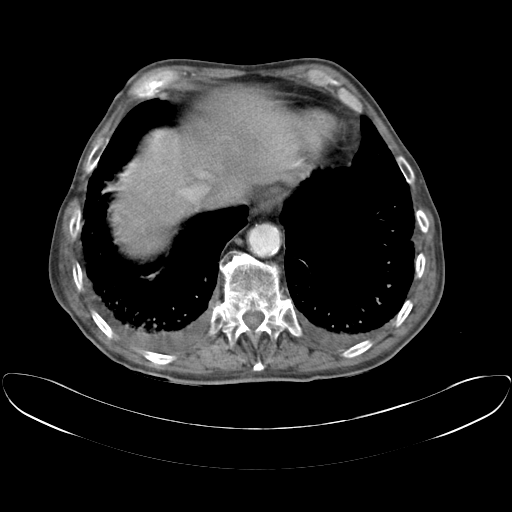
Computed tomography, Liver
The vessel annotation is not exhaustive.
Hepatic vessel: bounding box rect(179, 181, 208, 202); rect(199, 172, 203, 176).